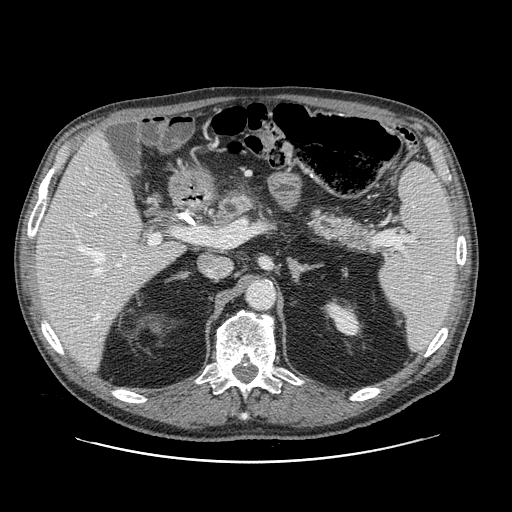
CT image

Pancreas: 217,194,252,225; 311,213,374,248.